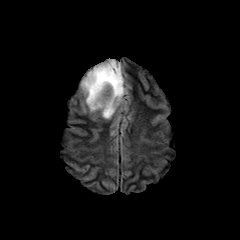
FLAIR MR image.
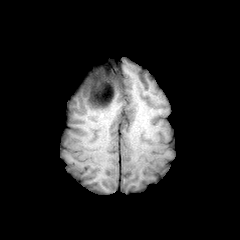
T1-weighted MR.
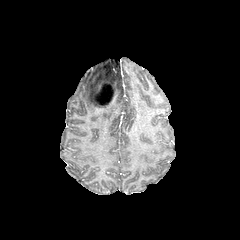
Post-contrast T1-weighted MR.
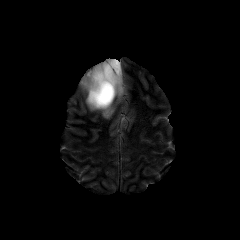
T2-weighted MR.
{
  "edema": [
    "x1=79, y1=59, x2=126, y2=119"
  ],
  "non-enhancing_tumor_core": [
    "x1=92, y1=61, x2=123, y2=109"
  ]
}